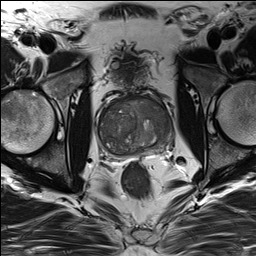
T2-weighted MR.
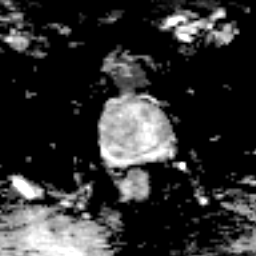
Same slice, ADC magnetic resonance.
Pelvis
The prostate transition zone appears at 100:98:167:153. The prostate peripheral zone lies within 100:133:167:158.